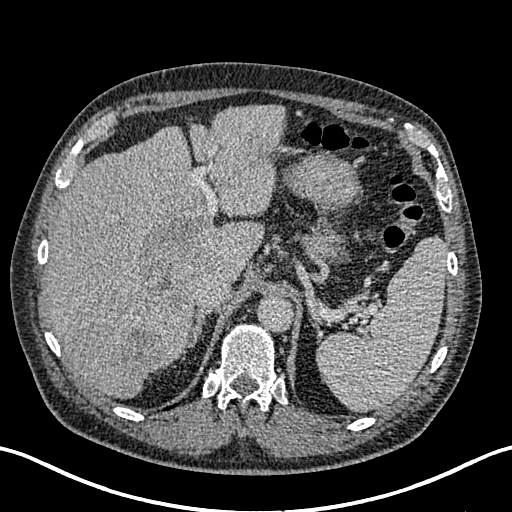

512x512 | CT slice

<segmentation>
  <liver>x1=46 y1=126 x2=263 y2=397, x1=191 y1=106 x2=285 y2=215</liver>
  <liver_lesion>x1=120 y1=329 x2=162 y2=381, x1=231 y1=151 x2=264 y2=183, x1=136 y1=216 x2=215 y2=310</liver_lesion>
</segmentation>